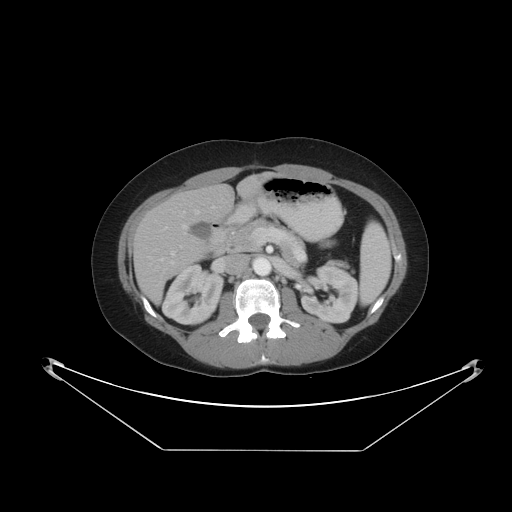
Liver, CT image
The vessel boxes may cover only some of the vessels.
9 hepatic vessel regions are located at <bbox>171, 251, 174, 255</bbox>, <bbox>159, 258, 162, 260</bbox>, <bbox>170, 261, 173, 263</bbox>, <bbox>149, 256, 151, 257</bbox>, <bbox>164, 227, 167, 229</bbox>, <bbox>180, 246, 181, 247</bbox>, <bbox>182, 212, 184, 216</bbox>, <bbox>182, 225, 186, 233</bbox>, <bbox>195, 210, 198, 213</bbox>.